Field of view 240 mm wide, 1.00 mm slice spacing. Head. Slice 111 of 155.
FLAIR magnetic resonance.
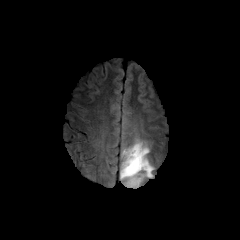
T1-weighted MRI.
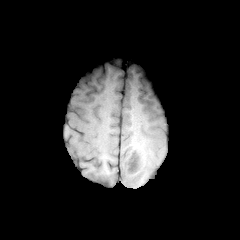
Post-contrast T1-weighted MR image.
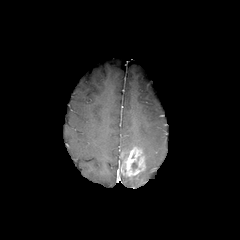
T2-weighted MR.
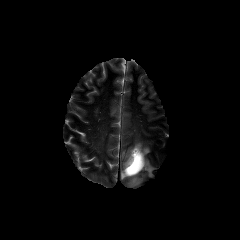
The enhancing tumor is bounded by (121,147,145,179). The non-enhancing tumor core lies within (132,157,139,170). The edema is bounded by (119,139,155,187).